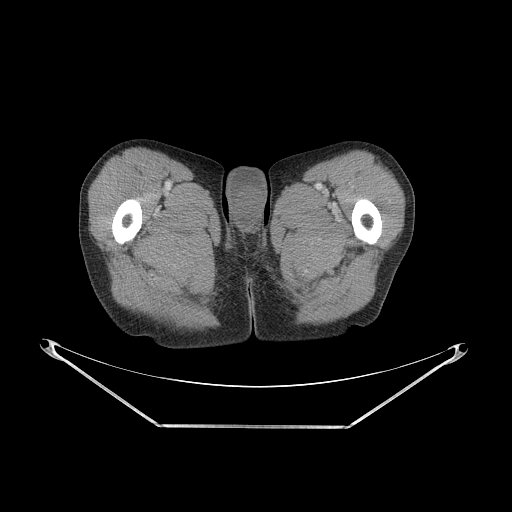
CT scan slice; Image size 512x512

<segmentation>
  <bone>left=352, top=198, right=381, bottom=243; left=112, top=199, right=141, bottom=243</bone>
</segmentation>